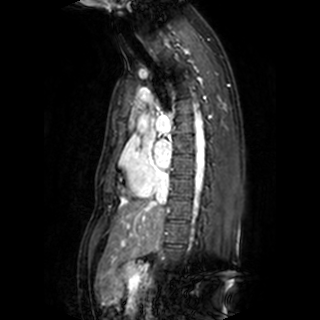

MRI; Cardiac
Left atrium = box(154, 139, 171, 168).